Brain, Slice 98/155
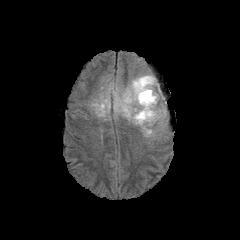
FLAIR magnetic resonance.
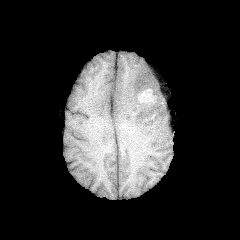
T1-weighted MR of the same slice.
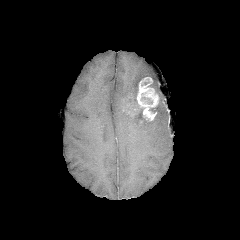
Post-contrast T1-weighted MR of the same slice.
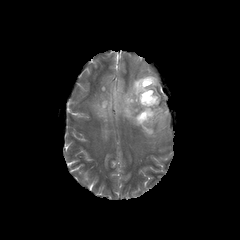
T2-weighted MR of the same slice.
- edema: [x1=90, y1=74, x2=168, y2=137]
- enhancing tumor: [x1=136, y1=77, x2=159, y2=119]
- non-enhancing tumor core: [x1=134, y1=100, x2=163, y2=124]